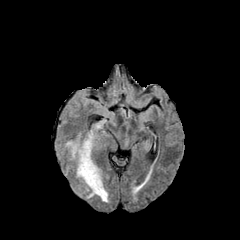
FLAIR MR.
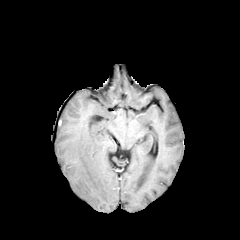
T1-weighted MR image.
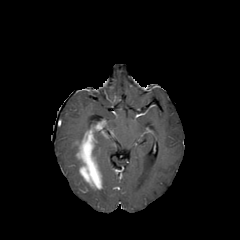
Same slice, post-contrast T1-weighted magnetic resonance.
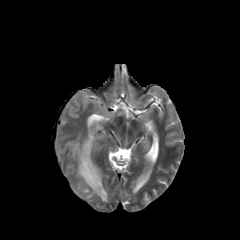
Same slice, T2-weighted MRI.
<segmentation>
  <enhancing_tumor>[x1=76, y1=128, x2=102, y2=189], [x1=94, y1=120, x2=106, y2=130]</enhancing_tumor>
  <edema>[x1=65, y1=134, x2=108, y2=202]</edema>
</segmentation>